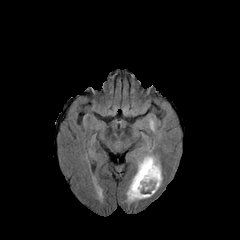
FLAIR MRI.
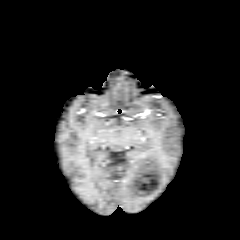
T1-weighted MRI.
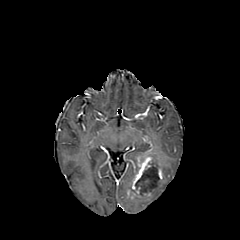
Post-contrast T1-weighted magnetic resonance.
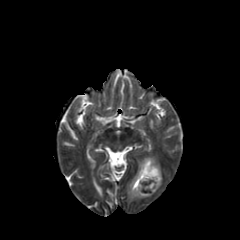
T2-weighted MR.
non-enhancing_tumor_core:
  - <bbox>135, 166, 159, 195</bbox>
enhancing_tumor:
  - <bbox>132, 157, 151, 192</bbox>
edema:
  - <bbox>126, 166, 147, 202</bbox>
  - <bbox>136, 132, 161, 170</bbox>